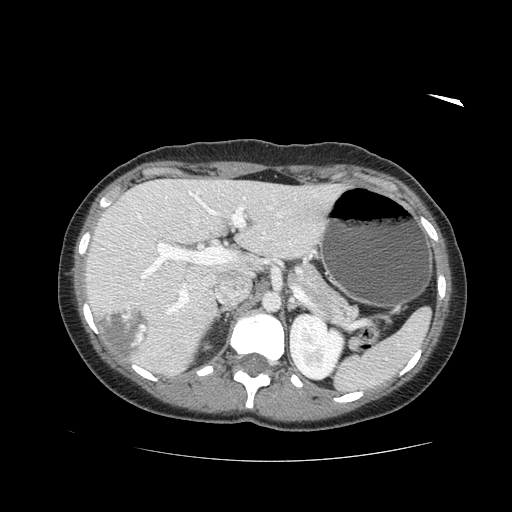

CT | 512x512 px | Abdomen
Pancreatic tumor: bounding box rect(332, 299, 359, 325).
Pancreas: bounding box rect(293, 265, 343, 319).